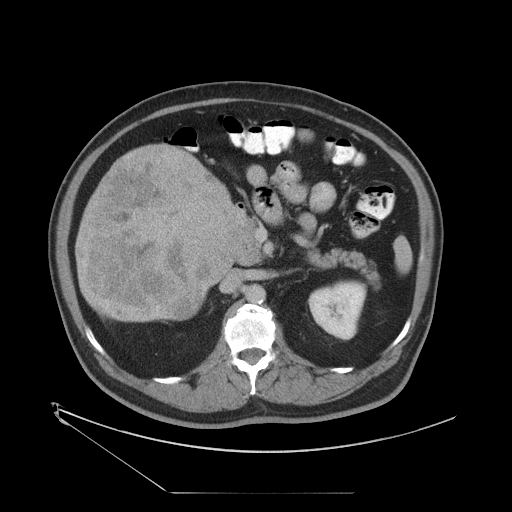

CT
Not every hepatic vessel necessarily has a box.
Liver tumor: bounding box <box>77,146,252,320</box>.
Hepatic vessel: bounding box <box>99,301,109,311</box>, <box>122,308,123,310</box>, <box>136,316,137,318</box>, <box>128,310,133,317</box>, <box>111,311,114,314</box>.